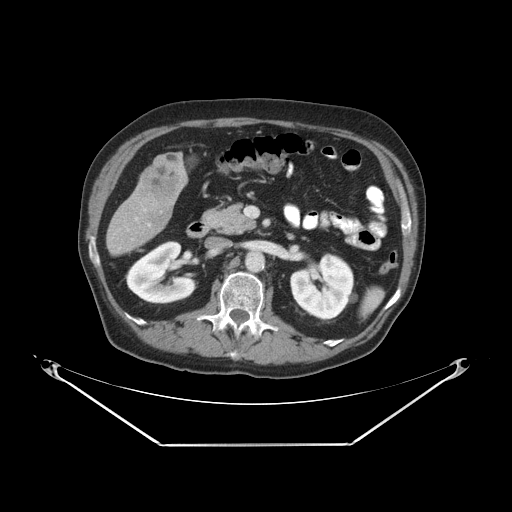 CT slice.
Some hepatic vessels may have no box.
<segmentation>
  <liver_tumor>138, 154, 185, 205</liver_tumor>
  <hepatic_vessel>143, 207, 145, 211; 134, 217, 138, 220</hepatic_vessel>
</segmentation>